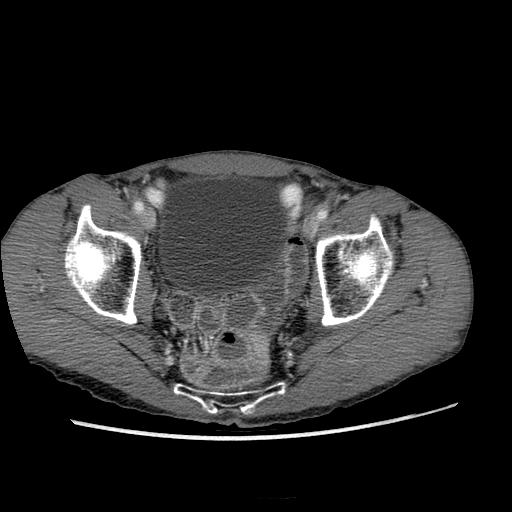 512x512 | Pelvis | CT image
Annotated regions:
* urinary bladder: box(162, 172, 286, 288)